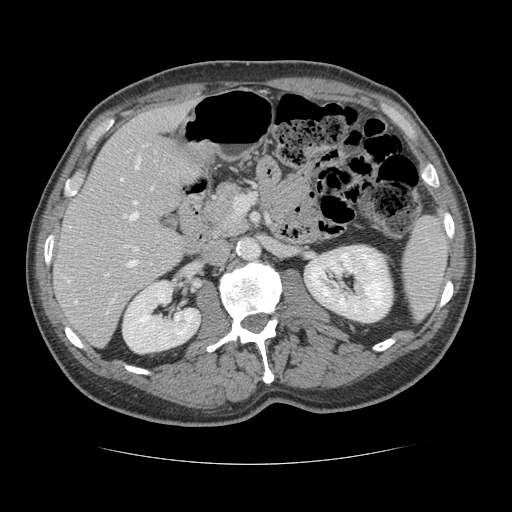
Image size 512x512; Computed tomography
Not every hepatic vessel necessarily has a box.
hepatic_vessel:
  - [66, 278, 69, 281]
  - [105, 274, 107, 275]
  - [150, 186, 152, 189]
  - [128, 260, 136, 265]
  - [123, 212, 137, 219]
  - [107, 309, 108, 312]
  - [110, 298, 114, 303]
  - [125, 245, 137, 249]
  - [115, 293, 116, 296]
  - [120, 178, 122, 179]
  - [75, 300, 76, 302]
  - [133, 201, 136, 203]
  - [135, 156, 140, 168]